Abdomen, CT slice 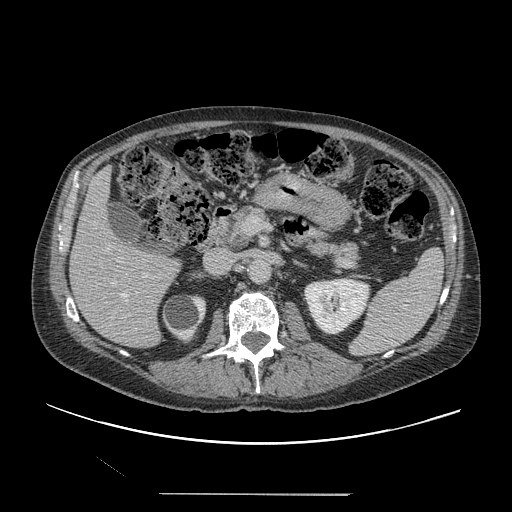

* pancreas: [214,206,267,249], [302,239,361,258]